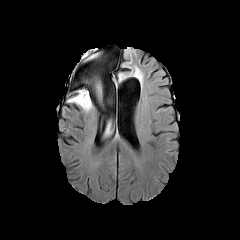
FLAIR magnetic resonance.
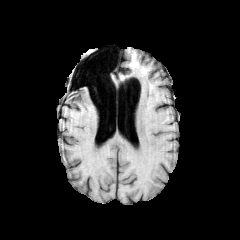
T1-weighted magnetic resonance.
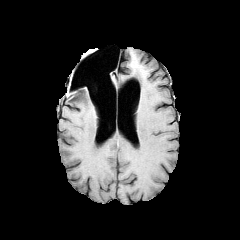
Post-contrast T1-weighted MRI.
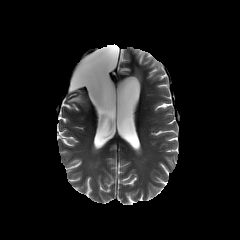
Same slice, T2-weighted MRI.
Brain; Image size 240x240
2 edema regions are located at <bbox>70, 89, 92, 109</bbox>, <bbox>84, 76, 107, 108</bbox>.